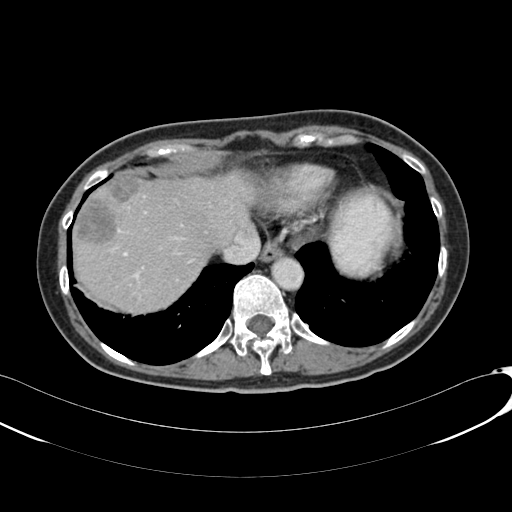 CT image. Liver. Segmented structures:
- liver: left=73, top=176, right=253, bottom=310
- liver lesion: left=105, top=177, right=139, bottom=202; left=76, top=198, right=122, bottom=244